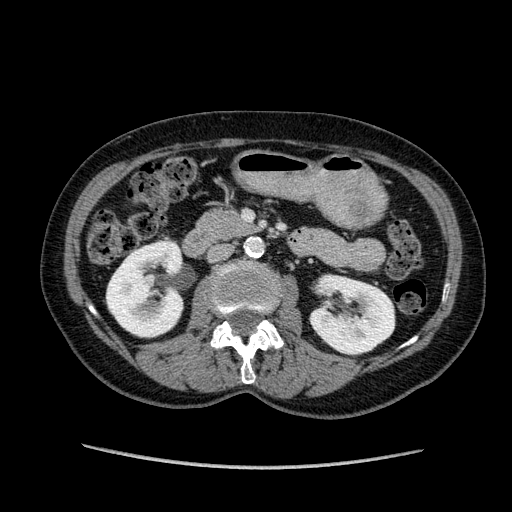

CT image. Abdomen.

kidney:
  - bbox(107, 242, 182, 336)
  - bbox(311, 276, 394, 353)